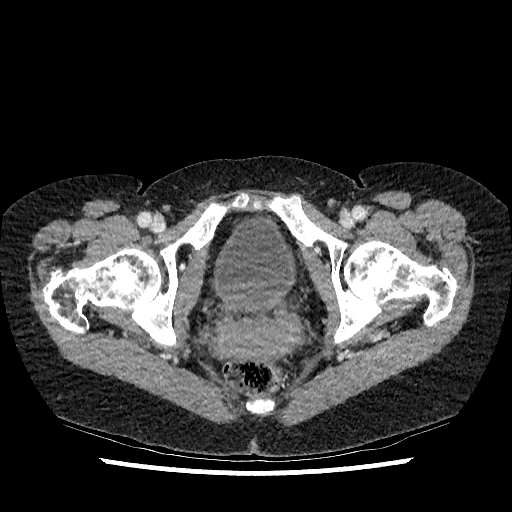
Pelvis, 512x512, CT slice
The urinary bladder is bounded by rect(212, 213, 297, 298).